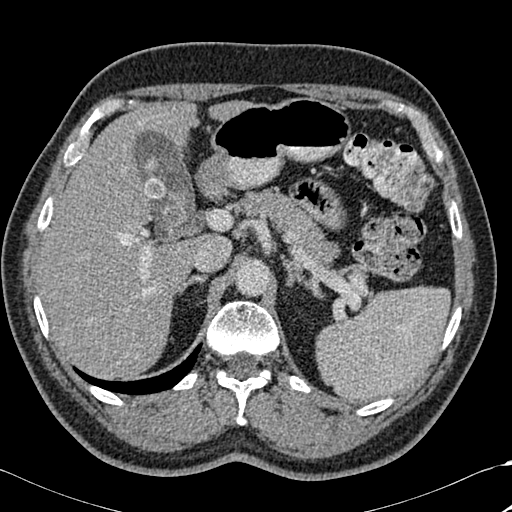
Liver | Image size 512x512 | CT image
Annotated regions:
• lung: (x1=74, y1=343, x2=201, y2=394)
• liver: (x1=40, y1=105, x2=196, y2=379)
• bone: (x1=174, y1=374, x2=196, y2=389), (x1=67, y1=115, x2=96, y2=161), (x1=90, y1=386, x2=122, y2=405), (x1=34, y1=297, x2=48, y2=336), (x1=357, y1=399, x2=391, y2=415), (x1=450, y1=204, x2=461, y2=237), (x1=38, y1=198, x2=52, y2=229), (x1=443, y1=308, x2=460, y2=347), (x1=207, y1=301, x2=278, y2=424), (x1=290, y1=376, x2=309, y2=391)